Abdomen. CT image. Field of view 365x365 mm.
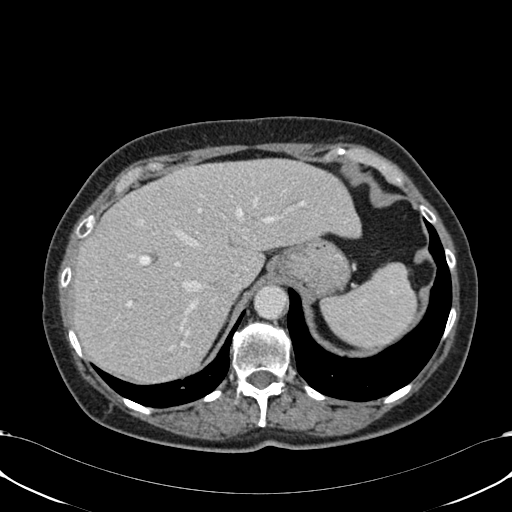
The liver lies within <box>73,158,361,380</box>.